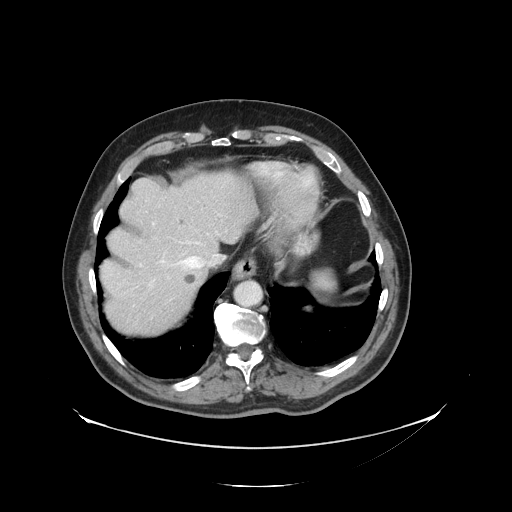 Liver | 512x512 | CT
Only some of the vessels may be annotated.
[15/16] hepatic vessel: (208, 263, 213, 266), (198, 263, 205, 268), (161, 259, 164, 262), (138, 264, 142, 266), (195, 242, 199, 244), (170, 299, 172, 300), (188, 242, 192, 242), (149, 282, 153, 289), (187, 271, 199, 286), (175, 257, 196, 265), (170, 265, 173, 266), (182, 254, 184, 255), (216, 232, 218, 234), (153, 223, 154, 225), (213, 255, 216, 260) | liver tumor: (185, 274, 195, 282)